Slice 95 of 155
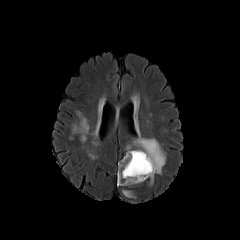
FLAIR magnetic resonance.
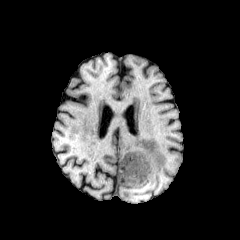
T1-weighted MR.
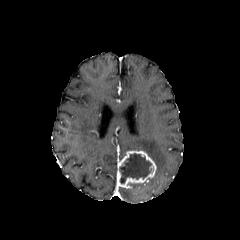
Post-contrast T1-weighted MR of the same slice.
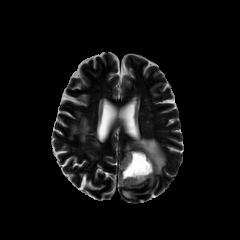
T2-weighted MR of the same slice.
{"enhancing_tumor": ["116, 149, 156, 188"], "non-enhancing_tumor_core": ["120, 153, 152, 183"], "edema": ["132, 137, 166, 174", "122, 189, 135, 198"]}